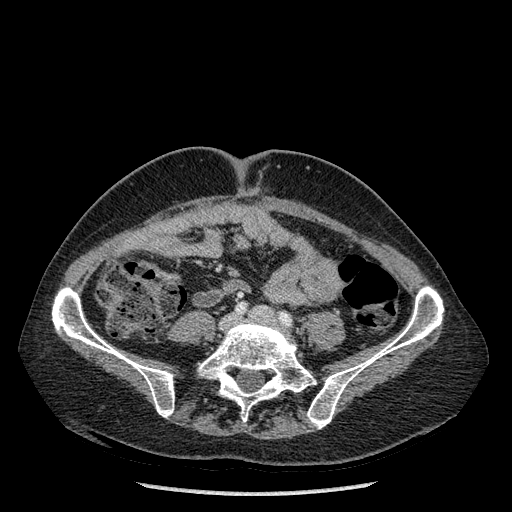 Computed tomography
3 bone regions appear at [52,287,174,417], [307,286,443,428], [198,315,316,421].